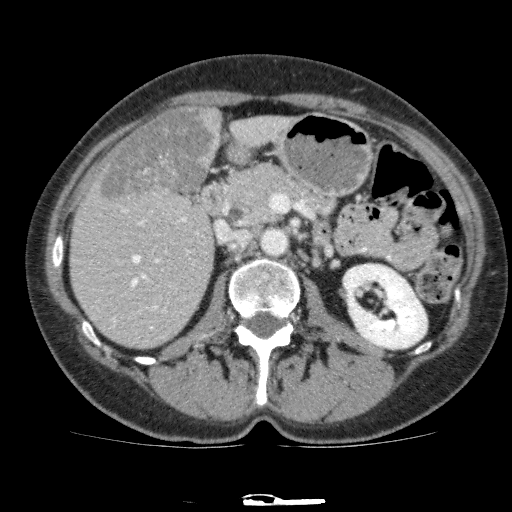 Liver; CT slice
Annotated regions:
• focal liver lesion: box=[97, 107, 217, 202]
• kidney: box=[344, 264, 426, 348]
• liver: box=[199, 106, 223, 171]; box=[69, 168, 214, 349]; box=[230, 115, 294, 148]